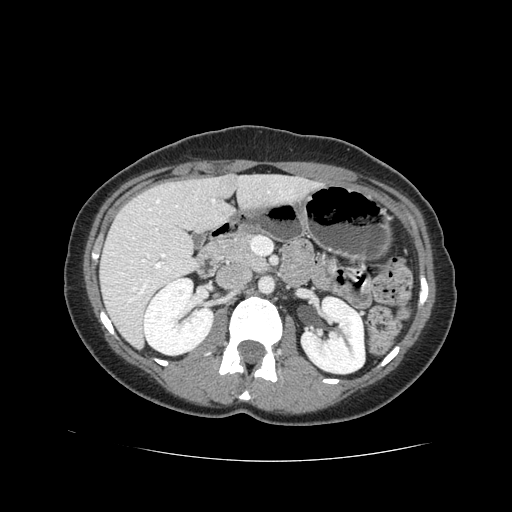 Abdomen. CT.
The pancreas lies within [x1=207, y1=234, x2=266, y2=270].